Slice 44 of 93; 512x512 px; Computed tomography

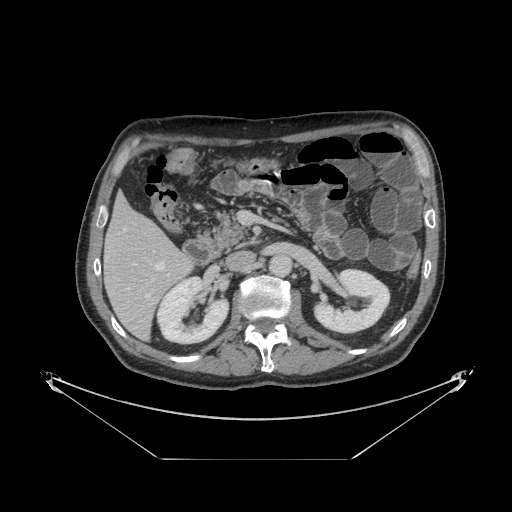
The pancreas is at (207, 209, 247, 256).